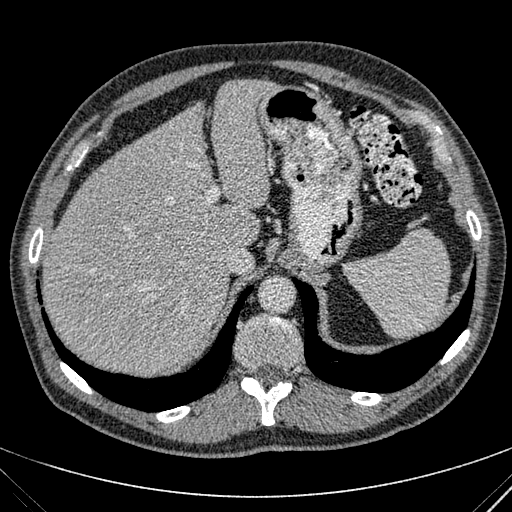
CT image, Abdomen, 512x512
Liver — 43,79,279,372.